CT scan slice. 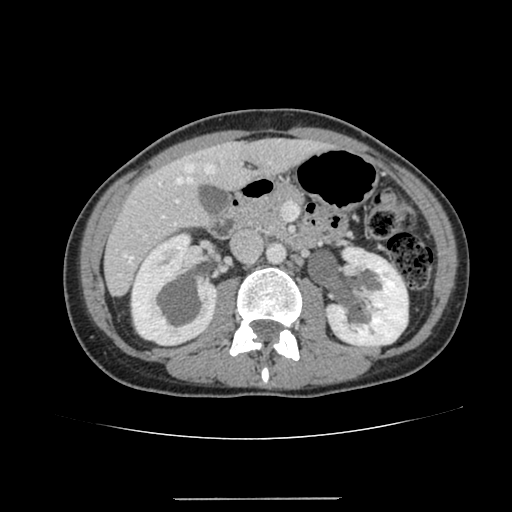
kidney:
  - <bbox>132, 234, 215, 344</bbox>
  - <bbox>327, 248, 407, 345</bbox>
liver:
  - <bbox>104, 138, 334, 295</bbox>